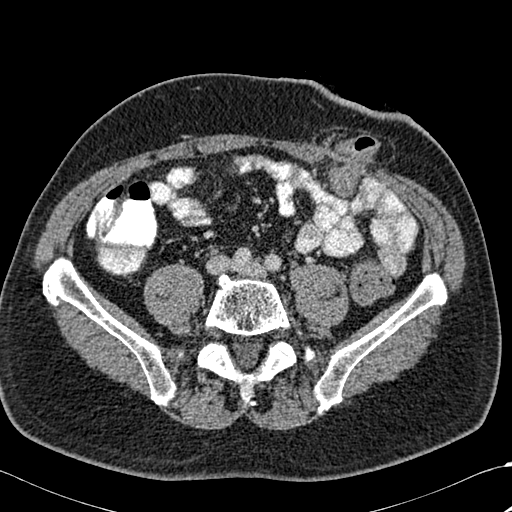

CT scan slice

Bone — x1=314, y1=274, x2=446, y2=412; x1=198, y1=341, x2=296, y2=402; x1=305, y1=348, x2=313, y2=359; x1=204, y1=274, x2=289, y2=337; x1=43, y1=258, x2=175, y2=405.